Brain.
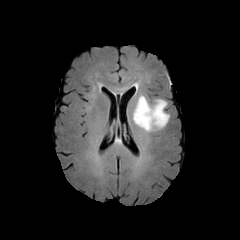
FLAIR MR.
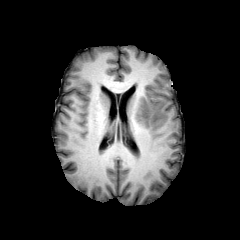
T1-weighted MR.
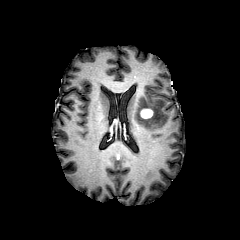
Post-contrast T1-weighted MRI of the same slice.
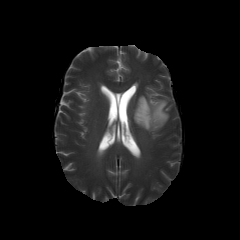
T2-weighted MR image.
The edema is at (left=132, top=95, right=169, bottom=133). The enhancing tumor appears at (left=140, top=108, right=153, bottom=118).